Slice 93 of 605, Computed tomography
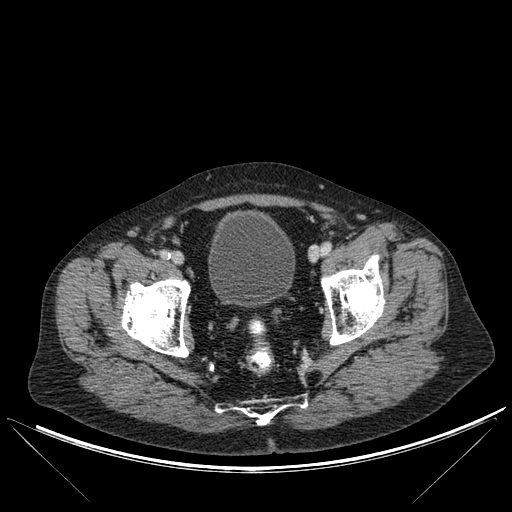 <segmentation>
  <urinary_bladder>(208,209,295,306)</urinary_bladder>
  <bone>(121,278,190,357), (216,400,307,425), (321,255,385,345)</bone>
</segmentation>